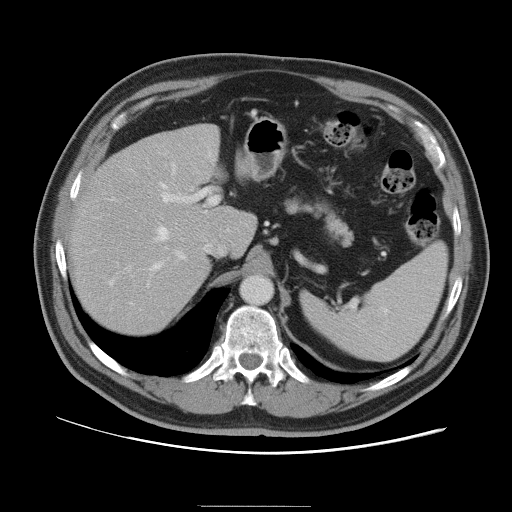
512x512 px; Liver; Computed tomography
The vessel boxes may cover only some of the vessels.
[15/18] hepatic vessel: x1=127 y1=265 x2=131 y2=268, x1=129 y1=302 x2=132 y2=304, x1=159 y1=182 x2=197 y2=201, x1=176 y1=251 x2=186 y2=261, x1=147 y1=283 x2=149 y2=286, x1=150 y1=262 x2=161 y2=271, x1=165 y1=151 x2=167 y2=154, x1=157 y1=227 x2=169 y2=240, x1=227 y1=229 x2=230 y2=231, x1=117 y1=262 x2=118 y2=266, x1=106 y1=198 x2=115 y2=200, x1=171 y1=163 x2=175 y2=172, x1=204 y1=244 x2=210 y2=252, x1=109 y1=279 x2=113 y2=285, x1=218 y1=246 x2=224 y2=252